Image size 240x240. Head. Slice 56/155.
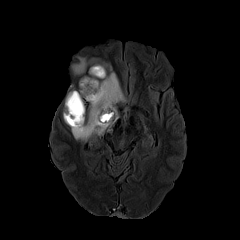
FLAIR magnetic resonance.
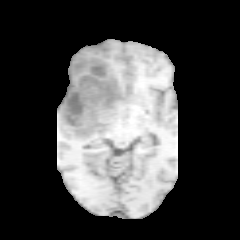
T1-weighted MR image.
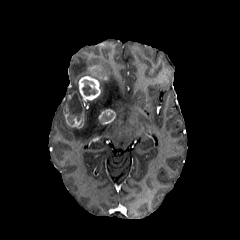
Post-contrast T1-weighted MR image.
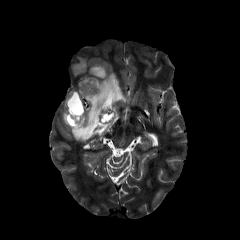
T2-weighted MR image.
edema: <bbox>70, 58, 126, 142</bbox>, <bbox>71, 56, 87, 74</bbox> | non-enhancing tumor core: <bbox>68, 92, 82, 113</bbox>, <bbox>82, 79, 98, 96</bbox> | enhancing tumor: <bbox>64, 93, 85, 127</bbox>, <bbox>79, 76, 101, 100</bbox>, <bbox>99, 108, 116, 124</bbox>, <bbox>90, 64, 104, 78</bbox>